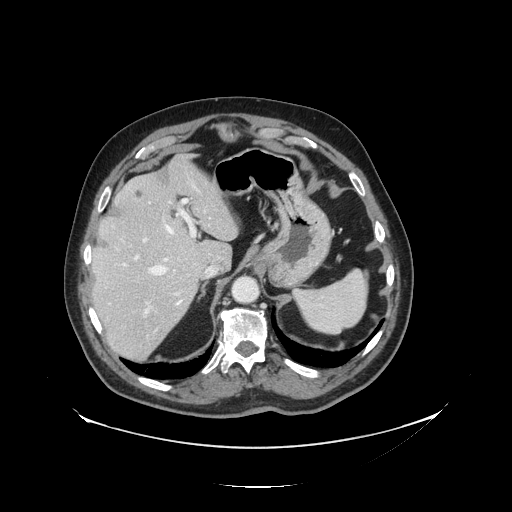 Computed tomography. Abdomen.

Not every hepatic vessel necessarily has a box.
Most prominent 15 of 16 hepatic vessel regions: [206,268,211,275], [135,256,138,259], [143,302,153,317], [165,226,174,233], [176,294,179,295], [164,259,167,261], [177,209,190,221], [182,199,188,203], [176,301,181,306], [191,227,194,235], [191,181,199,192], [149,266,167,275], [124,264,126,265], [143,239,146,241], [202,242,206,244].
Liver tumor: [157,165,170,183].